Computed tomography | Slice 114/151 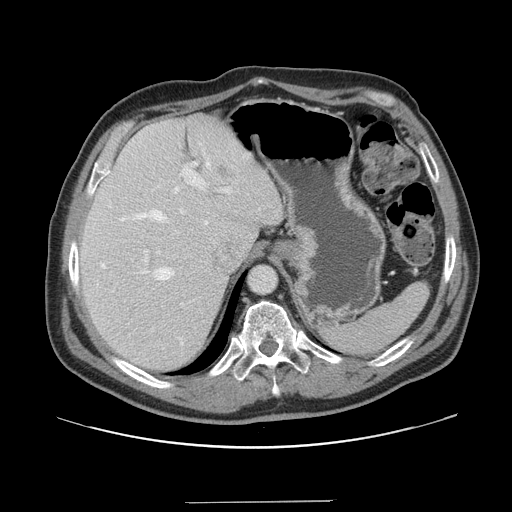

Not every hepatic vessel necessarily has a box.
liver_tumor:
  - l=217, t=166, r=228, b=179
hepatic_vessel:
  - l=154, t=268, r=173, b=279
  - l=173, t=186, r=179, b=193
  - l=120, t=217, r=125, b=220
  - l=143, t=250, r=148, b=262
  - l=180, t=162, r=205, b=190
  - l=132, t=209, r=166, b=221
  - l=206, t=161, r=209, b=166
  - l=205, t=221, r=207, b=224
  - l=101, t=264, r=104, b=267
  - l=219, t=187, r=230, b=192